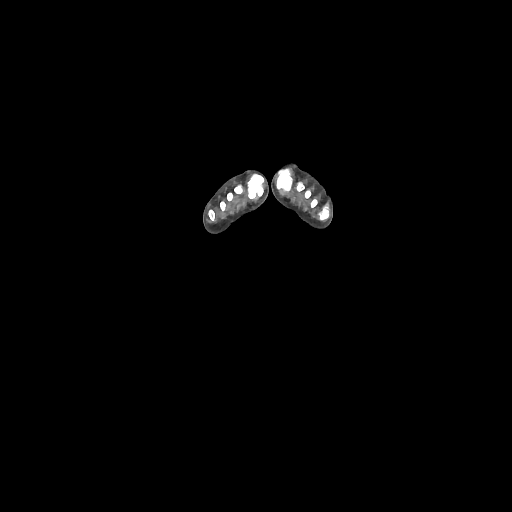

CT slice
Segmented structures:
- bone: <box>247,174,263,198</box>, <box>220,193,232,210</box>, <box>277,169,292,191</box>, <box>319,204,328,219</box>, <box>234,185,242,193</box>, <box>296,182,317,207</box>, <box>208,210,214,220</box>